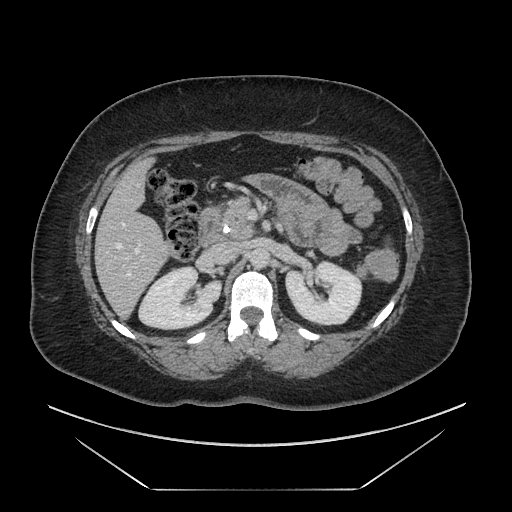
CT image. The pancreas is bounded by (225,198,253,239).